Slice index 98
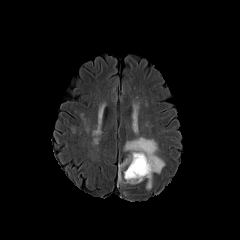
FLAIR magnetic resonance.
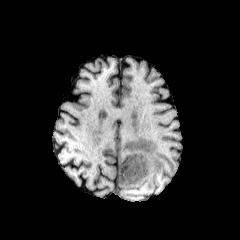
T1-weighted MRI.
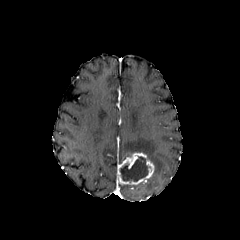
Same slice, post-contrast T1-weighted MR image.
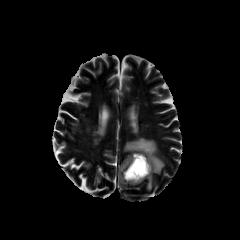
T2-weighted MR image.
The edema is at region(123, 137, 164, 173). The enhancing tumor appears at region(117, 152, 154, 185). The non-enhancing tumor core is at region(120, 156, 148, 182).